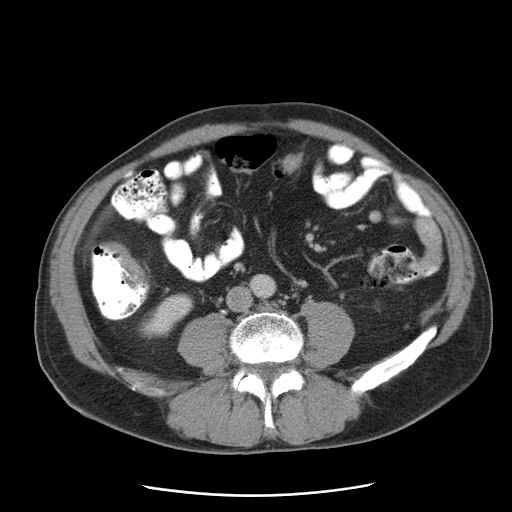 CT slice. <segmentation>
  <colon_tumor><box>101,242,146,286</box></colon_tumor>
</segmentation>